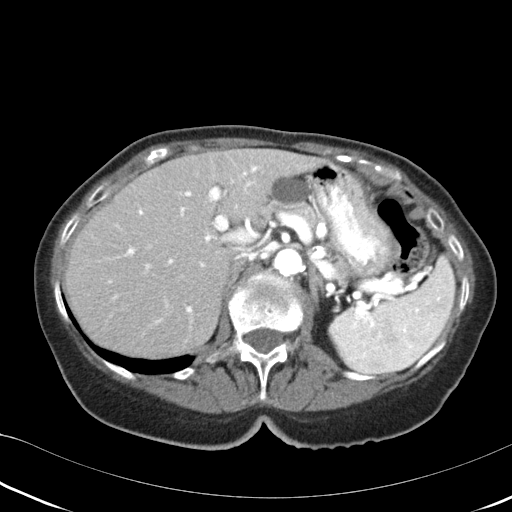 Abdomen. Computed tomography.
The pancreas is located at rect(267, 176, 316, 221). The pancreatic tumor is located at rect(272, 177, 309, 204).